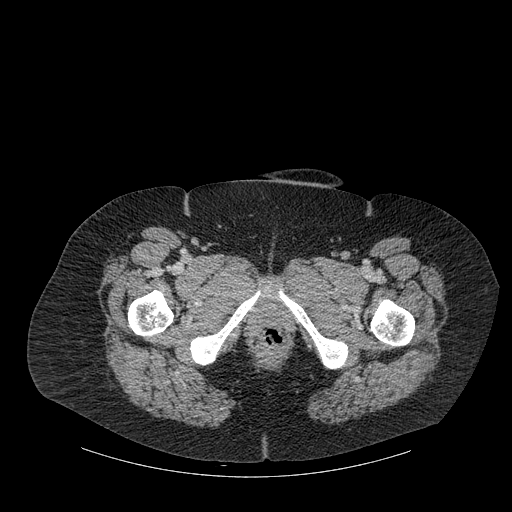 CT image
Segmented structures:
- bone: (278, 289, 347, 368), (190, 290, 261, 364), (370, 299, 414, 345), (128, 290, 173, 335)